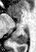 MR; 36x52
posterior hippocampus: x1=15, y1=31, x2=29, y2=44; x1=24, y1=28, x2=28, y2=29